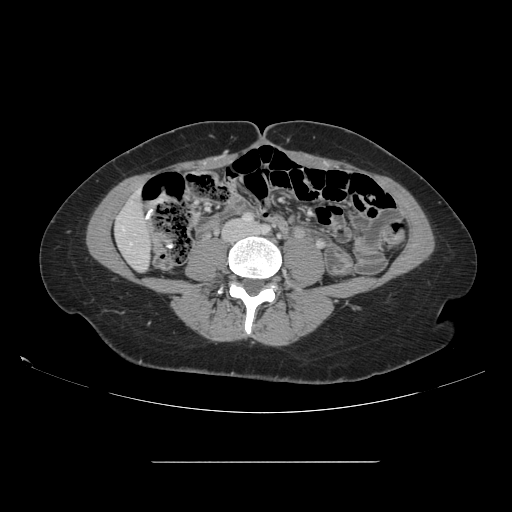

512x512. CT scan slice. Abdomen. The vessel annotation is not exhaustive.
hepatic_vessel:
  - box(122, 227, 124, 230)